FLAIR MR.
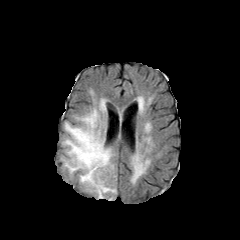
T1-weighted MR.
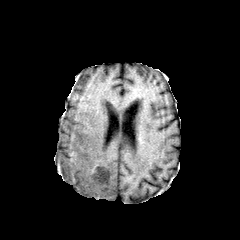
Post-contrast T1-weighted magnetic resonance.
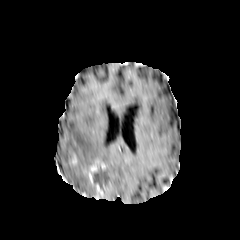
T2-weighted MR image.
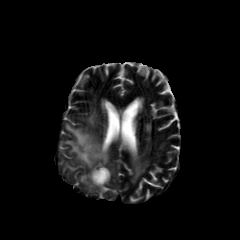
Head
<segmentation>
  <edema>134:162:143:176, 104:180:116:195, 99:99:107:117, 62:108:115:194</edema>
  <enhancing_tumor>96:184:103:195, 88:164:99:184</enhancing_tumor>
  <non-enhancing_tumor_core>92:164:110:191</non-enhancing_tumor_core>
</segmentation>